Field of view 240 mm wide, 1.00 mm slice spacing
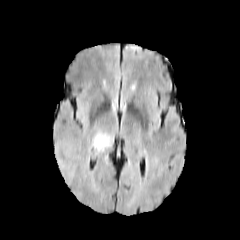
FLAIR magnetic resonance.
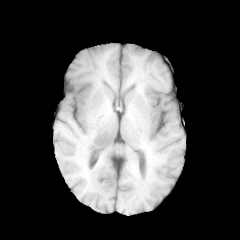
T1-weighted magnetic resonance of the same slice.
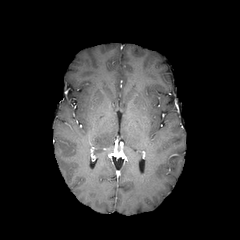
Post-contrast T1-weighted MRI of the same slice.
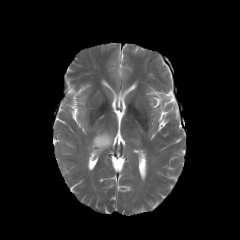
T2-weighted MR.
edema: l=93, t=133, r=110, b=150